Computed tomography, Abdomen, Slice index 629 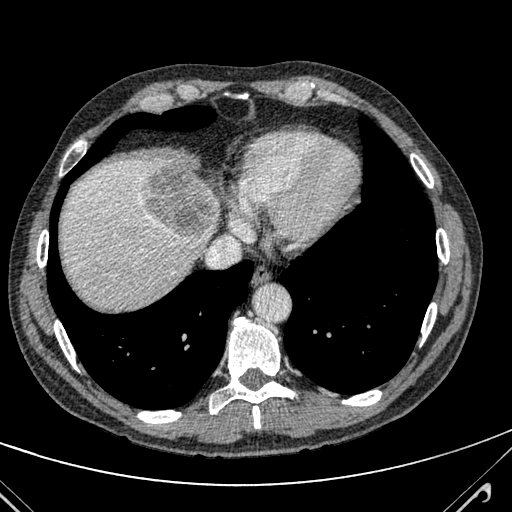
Segmented structures:
- liver: l=61, t=158, r=218, b=307
- focal liver lesion: l=147, t=163, r=212, b=237